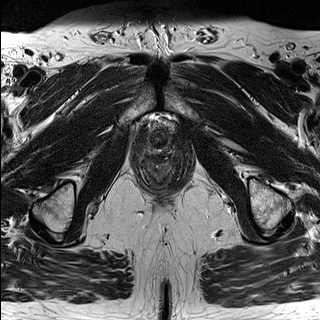
T2-weighted MR.
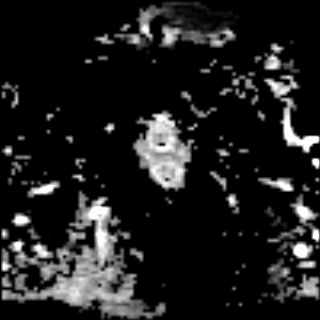
ADC MR.
Image size 320x320 | Pelvis
Annotated regions:
• prostate transition zone: box=[144, 127, 170, 153]